Image width 403 mm. CT.

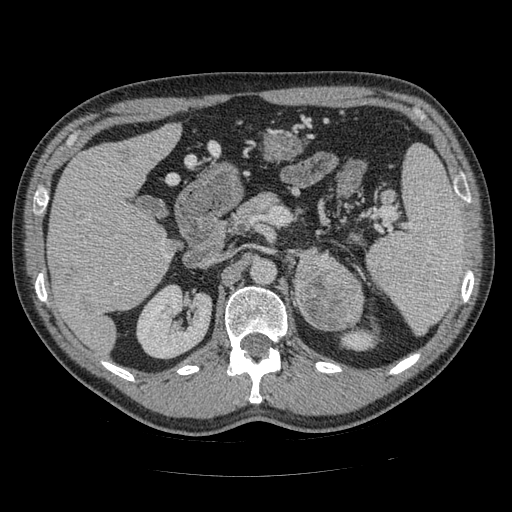

The pancreatic tumor lies within (x1=296, y1=250, x2=363, y2=328). 3 pancreas regions are located at (x1=238, y1=194, x2=275, y2=221), (x1=320, y1=252, x2=349, y2=270), (x1=298, y1=303, x2=323, y2=328).